FLAIR MR.
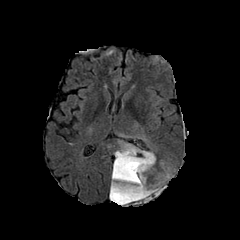
T1-weighted magnetic resonance.
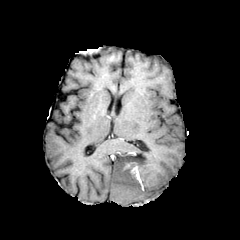
Post-contrast T1-weighted MRI.
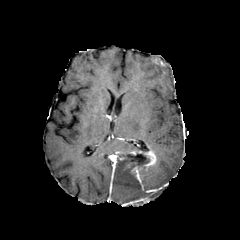
T2-weighted MRI.
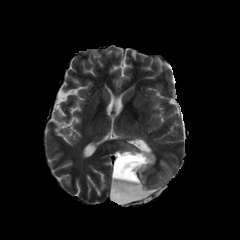
240x240 px.
Enhancing tumor: bounding box l=123, t=197, r=149, b=205; l=144, t=151, r=155, b=165; l=132, t=167, r=140, b=181.
Edema: bounding box l=115, t=178, r=137, b=184; l=141, t=164, r=161, b=187; l=116, t=144, r=139, b=151; l=114, t=184, r=144, b=195.
Non-enhancing tumor core: bounding box l=111, t=146, r=158, b=205.